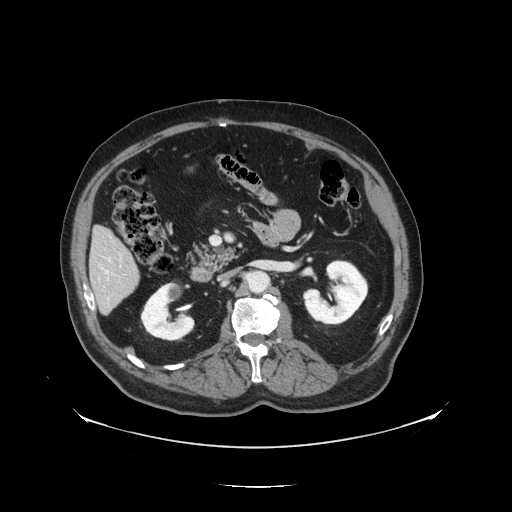

Liver | CT scan slice | Image size 512x512

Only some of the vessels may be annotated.
4 hepatic vessel regions are bounded by (120,264,121,267), (107,259,110,261), (101,267,113,274), (120,258,121,261).